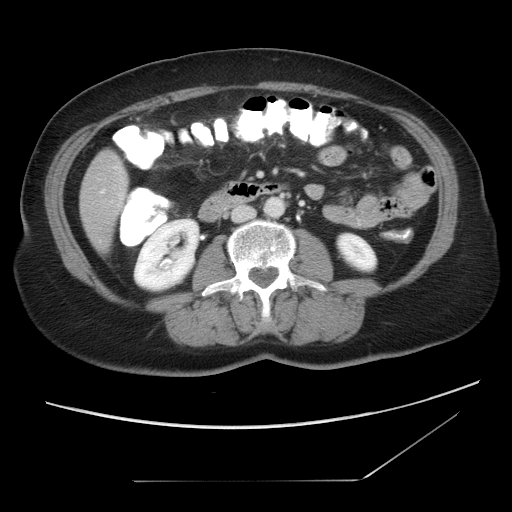
CT
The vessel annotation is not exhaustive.
Hepatic vessel = rect(101, 190, 104, 193); rect(116, 166, 120, 172).